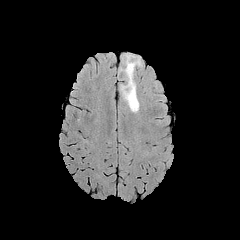
FLAIR magnetic resonance.
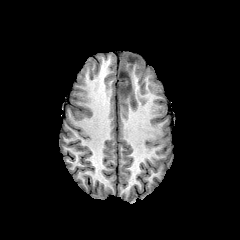
T1-weighted MR.
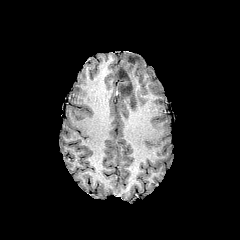
Post-contrast T1-weighted magnetic resonance.
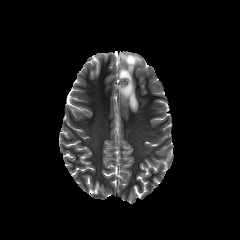
T2-weighted MR.
Brain.
3 non-enhancing tumor core regions are located at (left=119, top=69, right=131, bottom=81), (left=119, top=82, right=131, bottom=95), (left=124, top=55, right=137, bottom=66). The edema lies within (left=118, top=53, right=142, bottom=112).